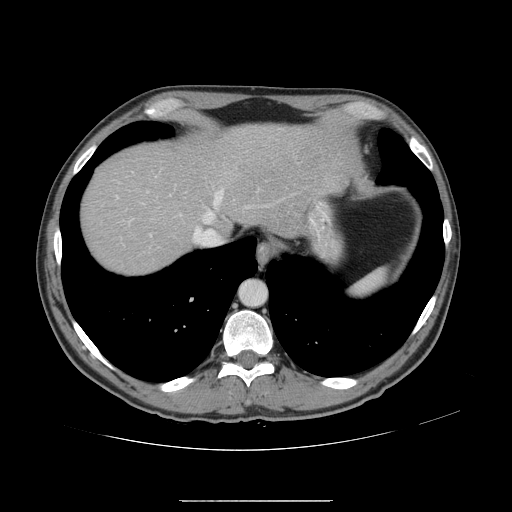
Abdomen | Computed tomography

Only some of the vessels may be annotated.
hepatic_vessel:
  - <box>202,209,214,223</box>
  - <box>214,190,223,206</box>
  - <box>129,220,130,222</box>
  - <box>150,234,151,235</box>
  - <box>194,230,218,244</box>